CT scan slice, Slice index 339

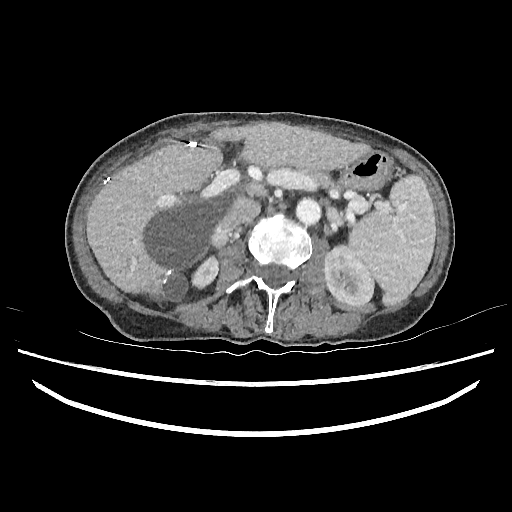

Focal liver lesion = {"x1": 143, "y1": 190, "x2": 233, "y2": 300}.
Liver = {"x1": 226, "y1": 187, "x2": 238, "y2": 200}, {"x1": 87, "y1": 124, "x2": 367, "y2": 300}.
Kidney = {"x1": 324, "y1": 245, "x2": 373, "y2": 305}, {"x1": 193, "y1": 257, "x2": 218, "y2": 286}.